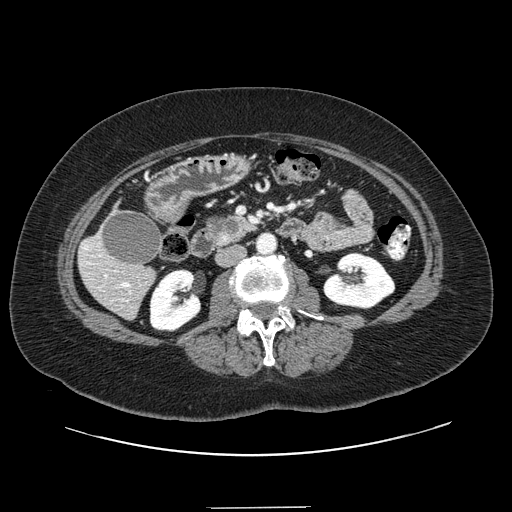 CT slice. Abdomen.

pancreas:
  - l=204, t=214, r=254, b=245
pancreatic_tumor:
  - l=208, t=217, r=239, b=236